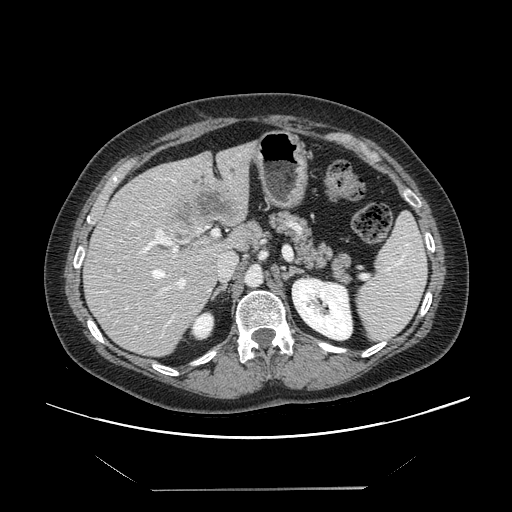

CT slice. Abdomen.
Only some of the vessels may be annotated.
<segmentation>
  <liver_tumor>[x1=164, y1=184, x2=241, y2=239]</liver_tumor>
  <hepatic_vessel>[x1=217, y1=252, x2=236, y2=278], [x1=139, y1=227, x2=177, y2=256], [x1=171, y1=315, x2=175, y2=317], [x1=157, y1=277, x2=186, y2=295], [x1=118, y1=269, x2=119, y2=270], [x1=126, y1=307, x2=127, y2=309], [x1=212, y1=229, x2=218, y2=237], [x1=151, y1=268, x2=167, y2=279]</hepatic_vessel>
</segmentation>